CT slice | Abdomen 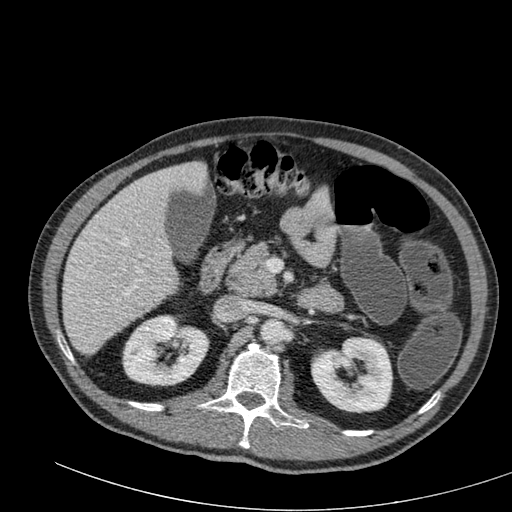
liver: x1=62, y1=162, x2=206, y2=352 | kidney: x1=123, y1=316, x2=207, y2=384; x1=312, y1=338, x2=391, y2=411